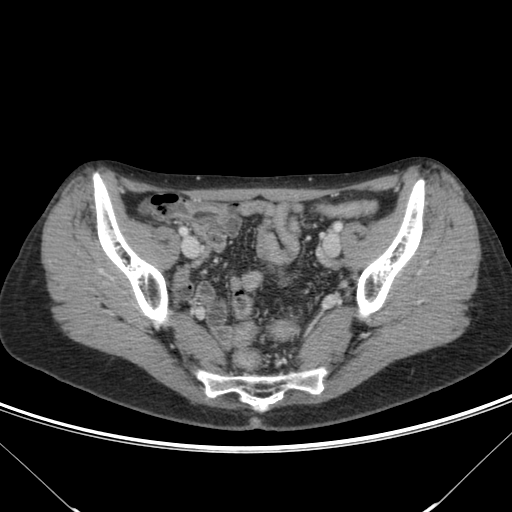

CT image
colon tumor: 271:321:294:337